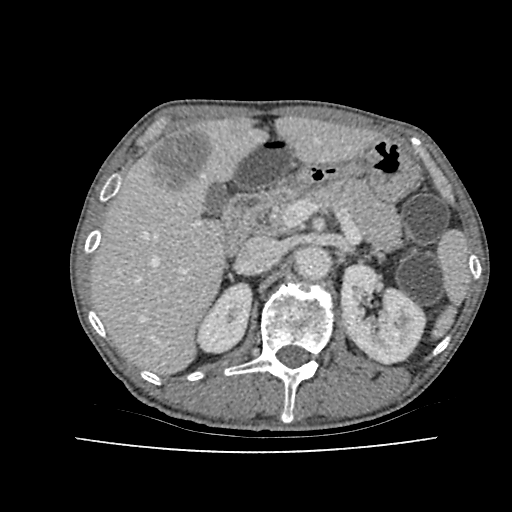

Computed tomography | Image size 512x512
kidney:
  - {"x1": 342, "y1": 265, "x2": 424, "y2": 362}
  - {"x1": 199, "y1": 284, "x2": 250, "y2": 351}
liver:
  - {"x1": 277, "y1": 118, "x2": 371, "y2": 161}
  - {"x1": 92, "y1": 120, "x2": 263, "y2": 371}
focal_liver_lesion:
  - {"x1": 150, "y1": 131, "x2": 209, "y2": 191}